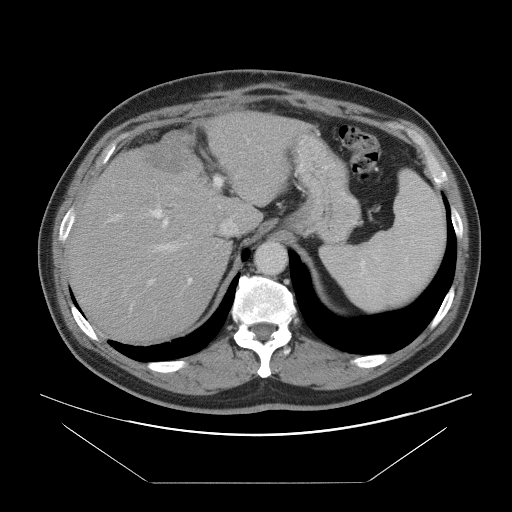 Computed tomography. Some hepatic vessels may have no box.
Liver tumor: box=[143, 132, 190, 172].
Hepatic vessel: box=[188, 278, 191, 282]; box=[109, 214, 120, 220]; box=[222, 160, 223, 162]; box=[235, 175, 236, 177]; box=[130, 306, 132, 310]; box=[228, 219, 231, 222]; box=[148, 280, 152, 284]; box=[150, 206, 168, 225]; box=[163, 244, 166, 244]; box=[173, 245, 175, 247]; box=[214, 175, 222, 186].